CT scan slice. Slice index 179.

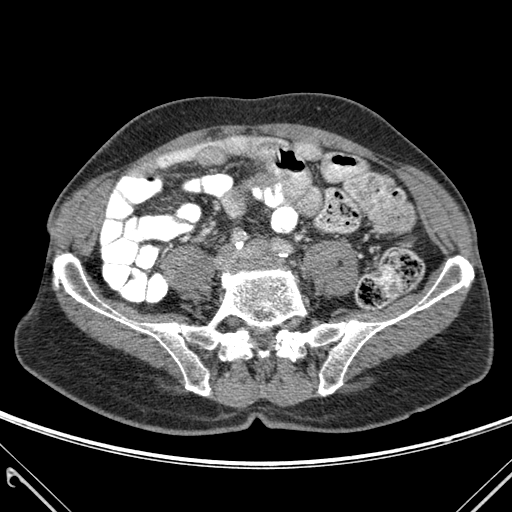 3 bone regions appear at {"x1": 259, "y1": 351, "x2": 268, "y2": 357}, {"x1": 275, "y1": 256, "x2": 473, "y2": 395}, {"x1": 53, "y1": 254, "x2": 306, "y2": 395}.